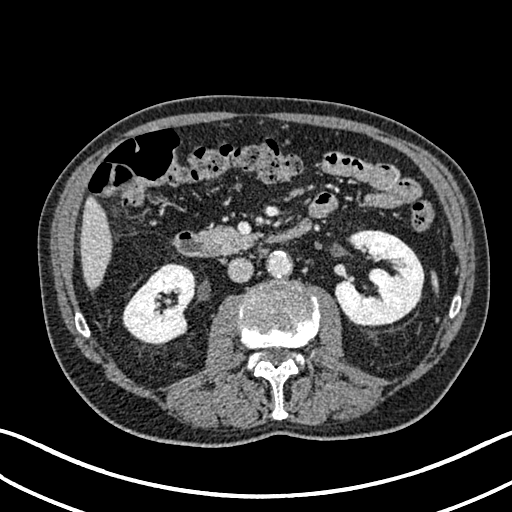
Abdomen, CT slice
<segmentation>
  <kidney>l=335, t=231, r=423, b=324; l=123, t=264, r=194, b=342</kidney>
  <liver>l=81, t=198, r=112, b=288</liver>
</segmentation>